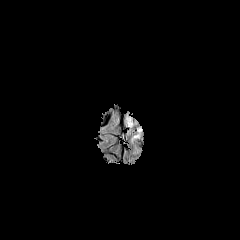
FLAIR magnetic resonance.
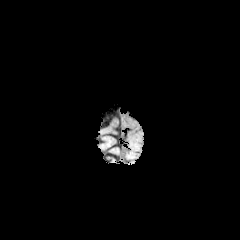
T1-weighted MR of the same slice.
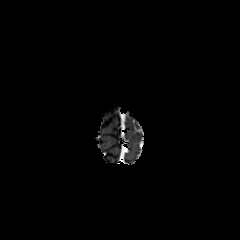
Post-contrast T1-weighted MR image of the same slice.
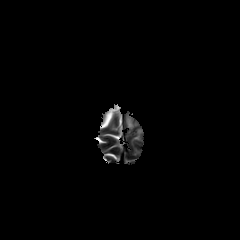
Same slice, T2-weighted magnetic resonance.
Brain.
<segmentation>
  <edema>bbox(126, 116, 132, 127); bbox(131, 128, 142, 142)</edema>
</segmentation>